Brain
FLAIR MR image.
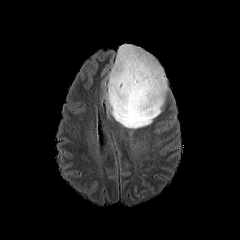
T1-weighted magnetic resonance.
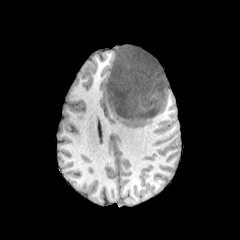
Post-contrast T1-weighted magnetic resonance.
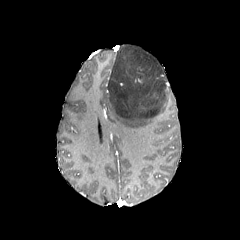
T2-weighted magnetic resonance.
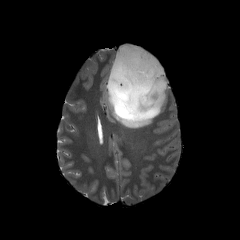
enhancing_tumor:
  - [133, 76, 143, 84]
edema:
  - [107, 43, 166, 129]